CT slice

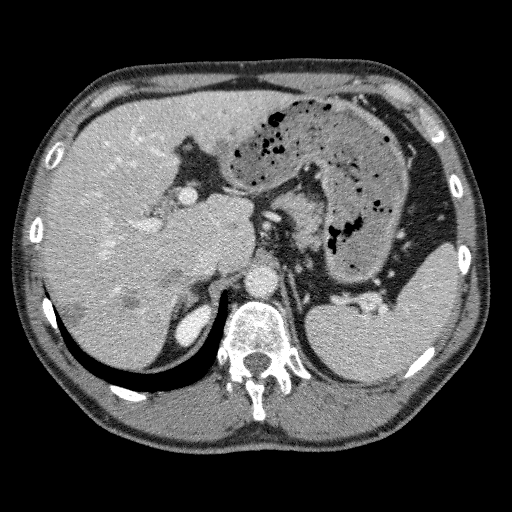
The liver is bounded by [43,89,292,368]. The kidney appears at [176,306,210,345]. 5 hepatic lesion regions are located at [59,302,87,329], [210,137,235,155], [157,269,183,287], [119,289,140,310], [226,220,239,231].